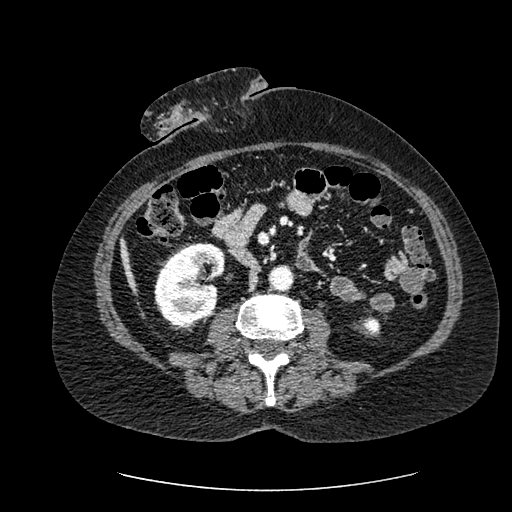 CT | Liver
- liver: x1=120 y1=238 x2=137 y2=293
- kidney: x1=155 y1=243 x2=223 y2=326, x1=364 y1=319 x2=378 y2=332